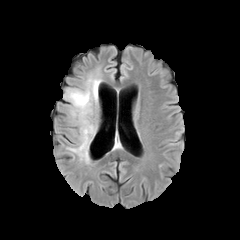
FLAIR MR image.
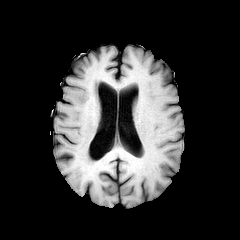
T1-weighted MR image.
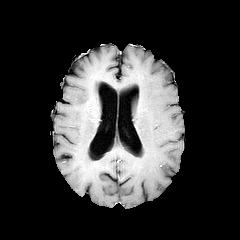
Post-contrast T1-weighted MR image.
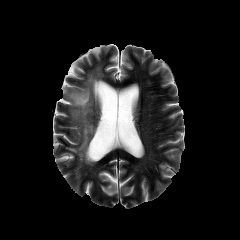
T2-weighted MR image.
Head
edema: (65, 72, 102, 164)